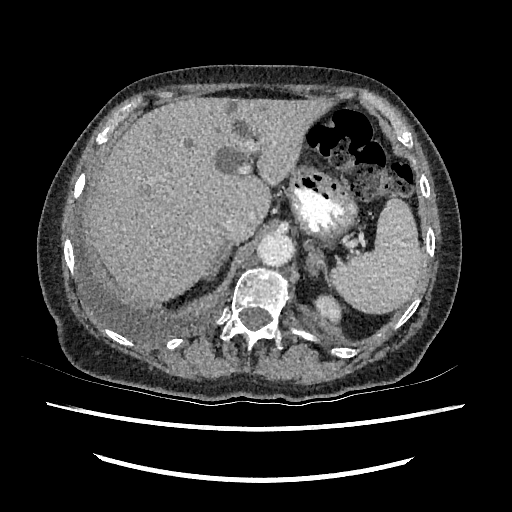
Image size 512x512. Computed tomography. Liver.
Hepatic lesion = bbox=[232, 120, 259, 139]; bbox=[226, 102, 237, 111]; bbox=[215, 148, 248, 172].
Kidney = bbox=[315, 296, 339, 320].
Liver = bbox=[91, 98, 328, 300].